Slice index 214, Computed tomography

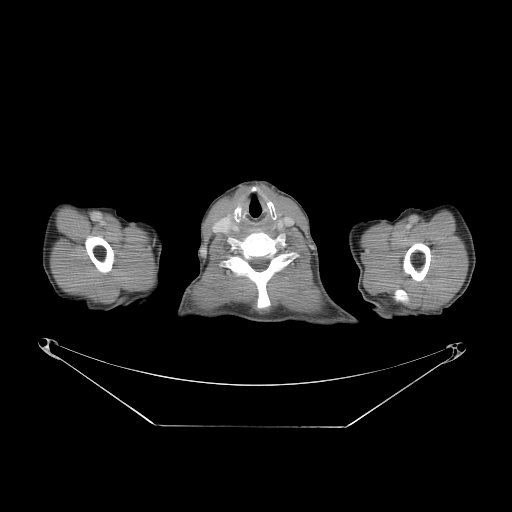

Bone — x1=395, y1=290, x2=407, y2=300; x1=404, y1=243, x2=430, y2=281; x1=85, y1=236, x2=113, y2=272; x1=226, y1=231, x2=289, y2=307.